CT scan slice
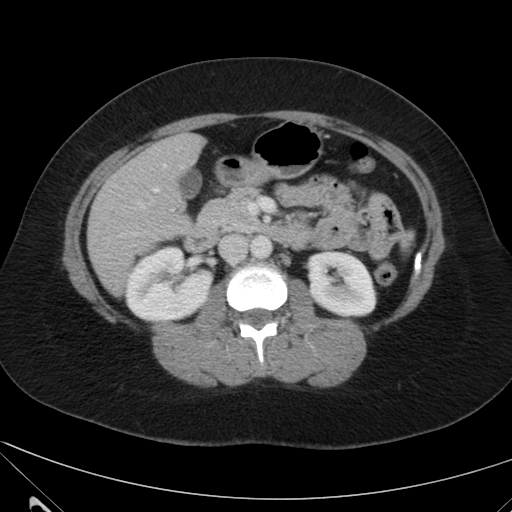

kidney: 127,248,210,320; 311,252,374,315 | liver: 88,133,204,295